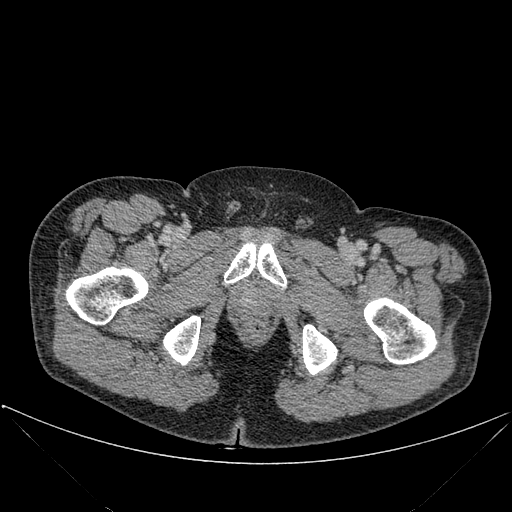 Computed tomography.
bone:
  - bbox=[163, 316, 200, 364]
  - bbox=[66, 267, 147, 324]
  - bbox=[224, 243, 286, 286]
  - bbox=[364, 298, 436, 364]
  - bbox=[303, 324, 337, 374]